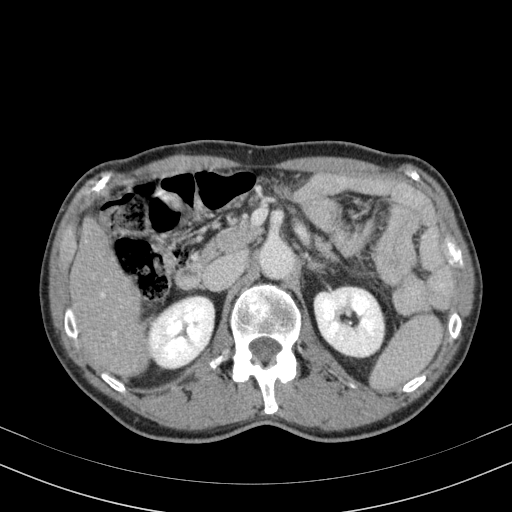
CT image
Segmented structures:
• liver: (70,216,147,376)
• kidney: (315,288,383,355), (150,297,213,367)